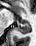
MR; Hippocampus
Posterior hippocampus — 14:22:30:34.